Slice index 398; CT slice; Abdomen; Field of view 387x387 mm 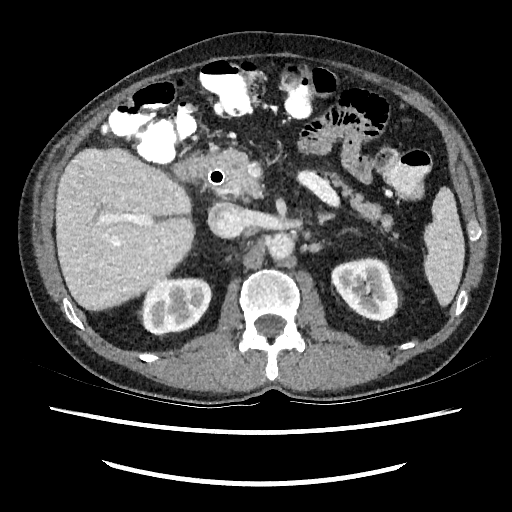

kidney:
  - [x1=143, y1=278, x2=210, y2=333]
  - [x1=332, y1=260, x2=396, y2=319]
liver:
  - [x1=56, y1=148, x2=193, y2=309]